Abdomen. Slice 68/80. CT.
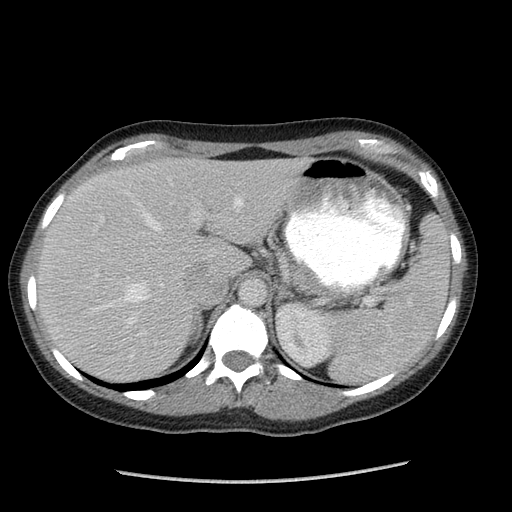

<segmentation>
  <spleen>bbox(331, 215, 450, 385)</spleen>
</segmentation>